FLAIR MR.
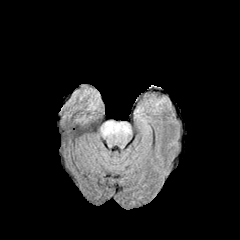
T1-weighted MRI.
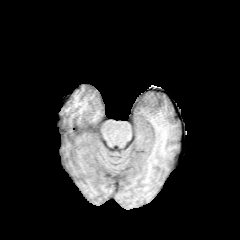
Post-contrast T1-weighted magnetic resonance.
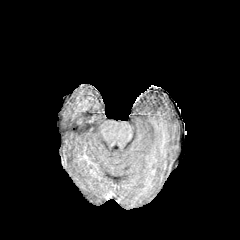
T2-weighted MR.
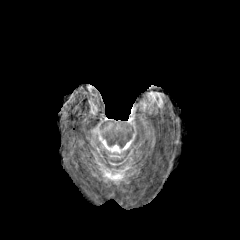
Head
Annotated regions:
* edema: bbox=[144, 96, 163, 109]